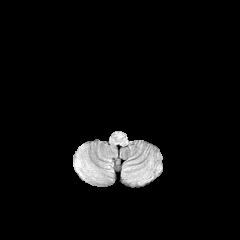
FLAIR MR.
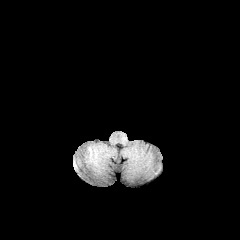
T1-weighted MRI.
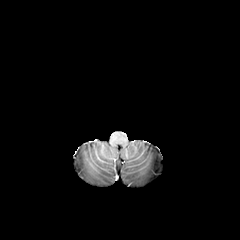
Post-contrast T1-weighted MR image of the same slice.
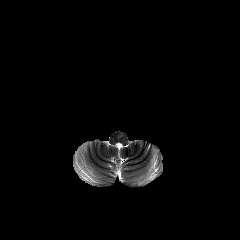
T2-weighted MR image of the same slice.
240x240 px.
Edema — [78,158,95,181], [141,167,155,181].